Brain | Field of view 240 mm wide, 1.00 mm slice spacing | Slice 88/155
FLAIR magnetic resonance.
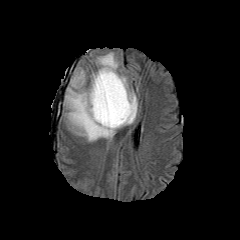
T1-weighted magnetic resonance.
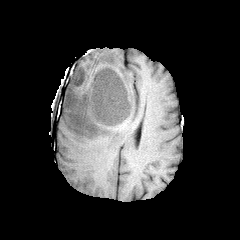
Post-contrast T1-weighted MRI.
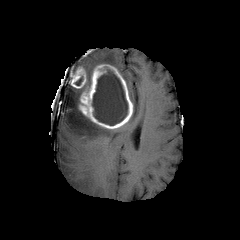
T2-weighted MR.
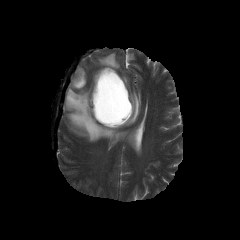
Enhancing tumor — (x1=70, y1=66, x2=87, y2=88), (x1=78, y1=64, x2=133, y2=129).
Non-enhancing tumor core — (x1=92, y1=70, x2=128, y2=125).
Edema — (x1=63, y1=84, x2=116, y2=141), (x1=90, y1=52, x2=120, y2=70), (x1=121, y1=74, x2=138, y2=126).